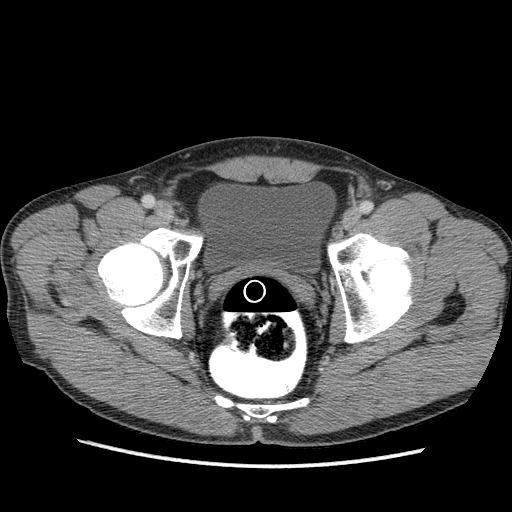 CT scan slice
{"urinary_bladder": ["[198,182,335,274]"]}